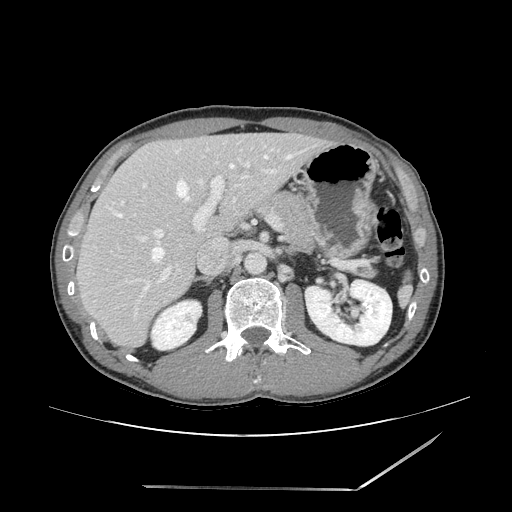
CT slice
The pancreas is at x1=261, y1=191, x2=319, y2=252.